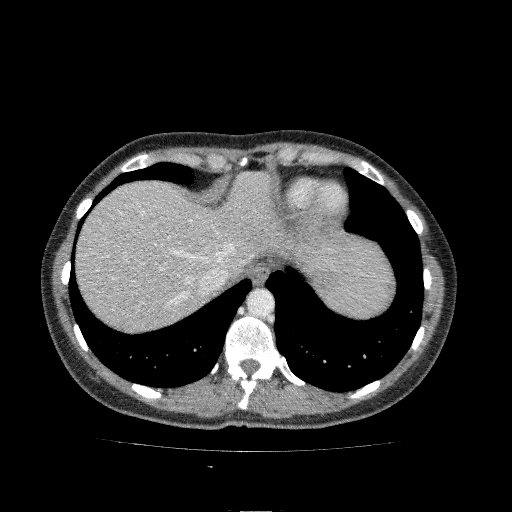
CT | 512x512 px
The liver lies within <bbox>77, 172, 357, 330</bbox>.